CT slice. Slice index 319. 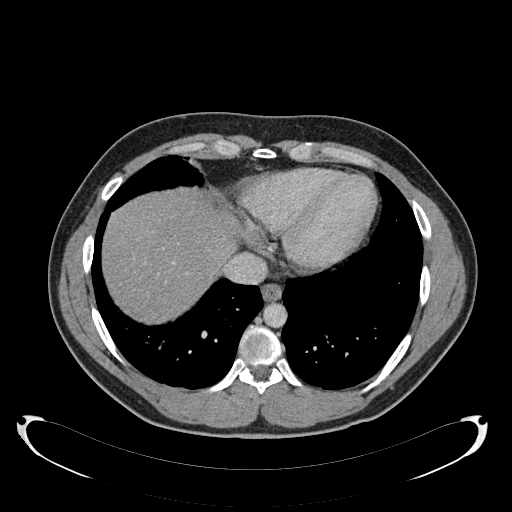

Liver at 103, 190, 238, 320.